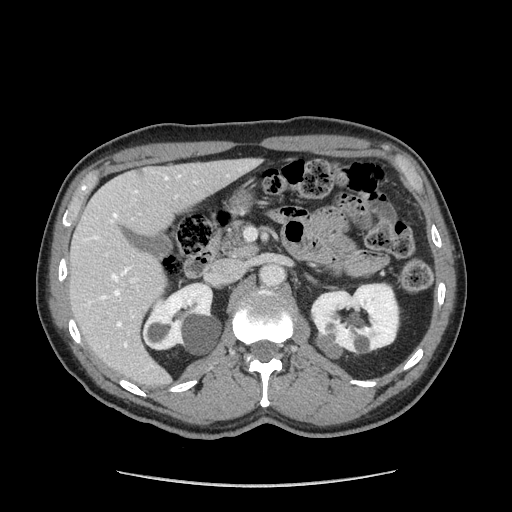

CT scan slice. Abdomen.

The pancreas lies within x1=223 y1=220 x2=256 y2=257.